Brain, Slice 104/155
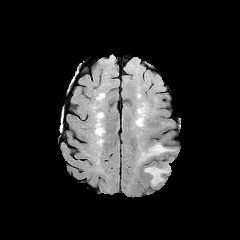
FLAIR magnetic resonance.
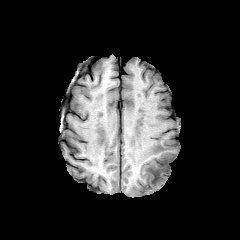
Same slice, T1-weighted MRI.
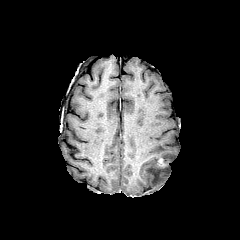
Post-contrast T1-weighted magnetic resonance of the same slice.
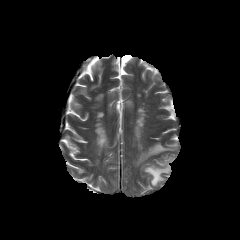
Same slice, T2-weighted MR image.
<segmentation>
  <edema>bbox(139, 143, 172, 161); bbox(145, 166, 170, 185)</edema>
  <enhancing_tumor>bbox(157, 158, 168, 168)</enhancing_tumor>
</segmentation>